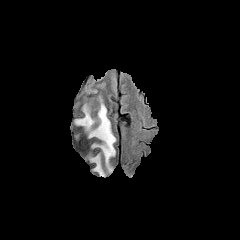
FLAIR magnetic resonance.
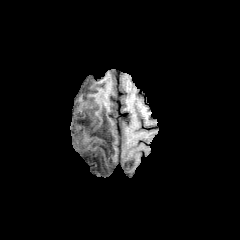
T1-weighted MRI.
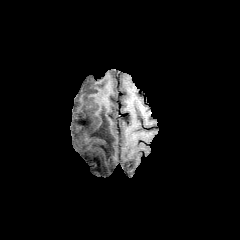
Post-contrast T1-weighted MR.
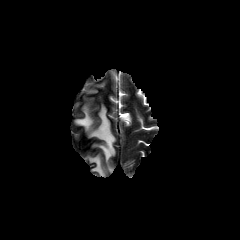
T2-weighted MRI.
{"edema": ["rect(75, 103, 115, 176)"]}